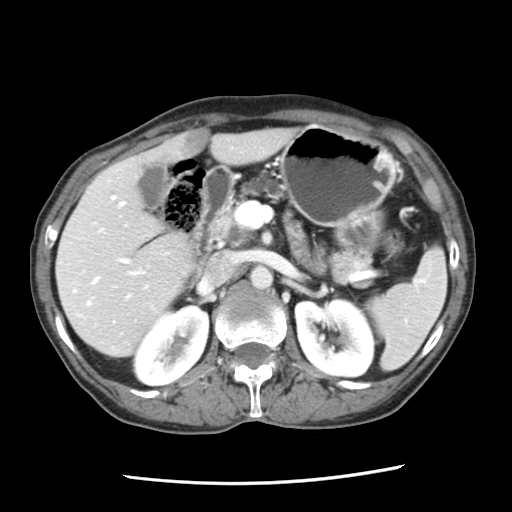

CT image.

The pancreatic tumor is at <bbox>228, 225, 242, 240</bbox>. The pancreas is bounded by <bbox>208, 203, 255, 248</bbox>.